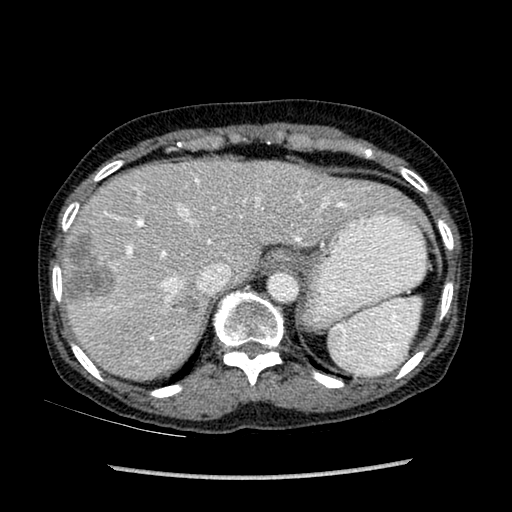
CT slice

Liver lesion: bbox(60, 232, 118, 303); bbox(171, 294, 200, 315).
Liver: bbox(63, 160, 432, 378).